FLAIR MRI.
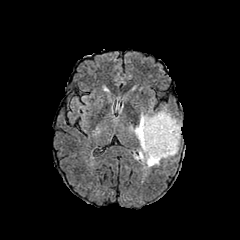
T1-weighted magnetic resonance.
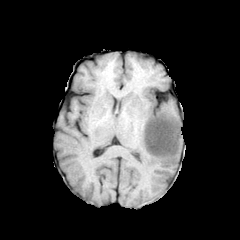
Post-contrast T1-weighted MRI.
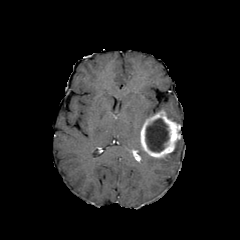
T2-weighted MRI.
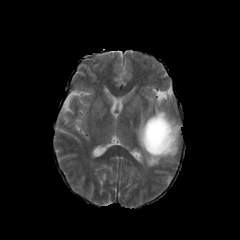
240x240
{
  "enhancing_tumor": [
    "[139,109,181,159]"
  ],
  "non-enhancing_tumor_core": [
    "[146,119,167,151]"
  ],
  "edema": [
    "[131,111,179,168]"
  ]
}